Field of view 240 mm wide, 1.00 mm slice spacing; 240x240 px; Brain
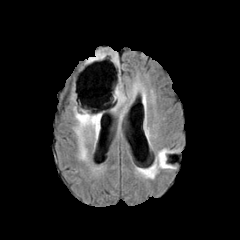
FLAIR MR.
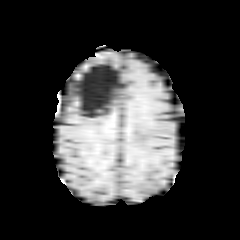
T1-weighted MR image of the same slice.
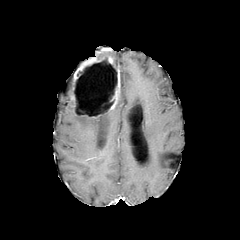
Post-contrast T1-weighted MRI.
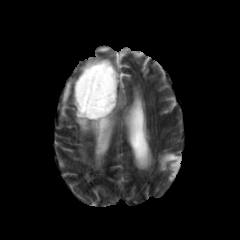
T2-weighted magnetic resonance.
Non-enhancing tumor core at [96, 48, 110, 58], [72, 83, 115, 119].
Enhancing tumor at [114, 76, 119, 101], [82, 57, 97, 65].
Edema at [108, 51, 120, 66], [110, 81, 132, 121], [132, 82, 147, 101], [158, 150, 173, 169], [72, 108, 100, 161].